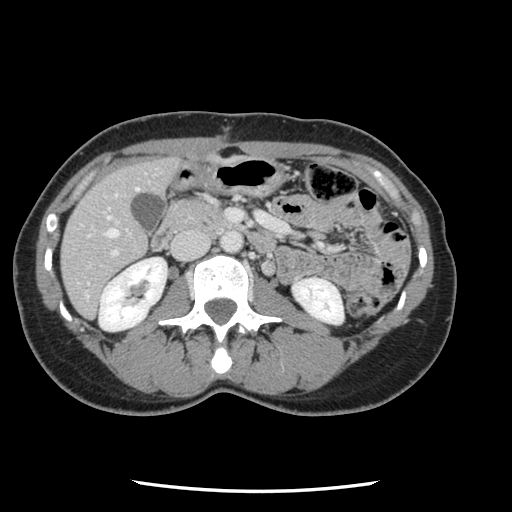 CT slice.
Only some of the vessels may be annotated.
<segmentation>
  <hepatic_vessel>{"x1": 108, "y1": 216, "x2": 109, "y2": 218}, {"x1": 112, "y1": 250, "x2": 116, "y2": 254}, {"x1": 136, "y1": 187, "x2": 138, "y2": 189}, {"x1": 107, "y1": 228, "x2": 116, "y2": 236}</hepatic_vessel>
</segmentation>